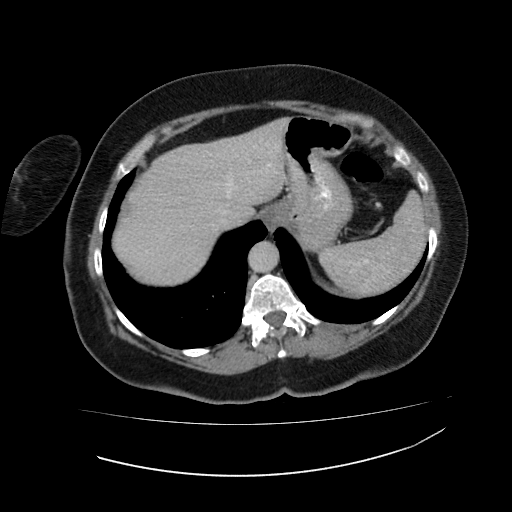 Computed tomography | Image size 512x512
Segmented structures:
* liver: [113,118,288,284]